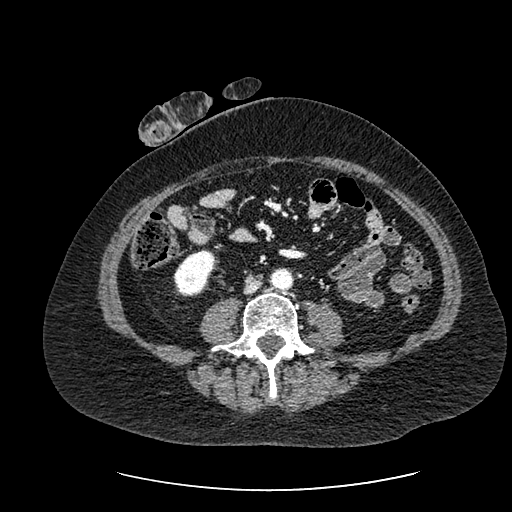

CT; 512x512
Kidney = [x1=174, y1=251, x2=214, y2=295].